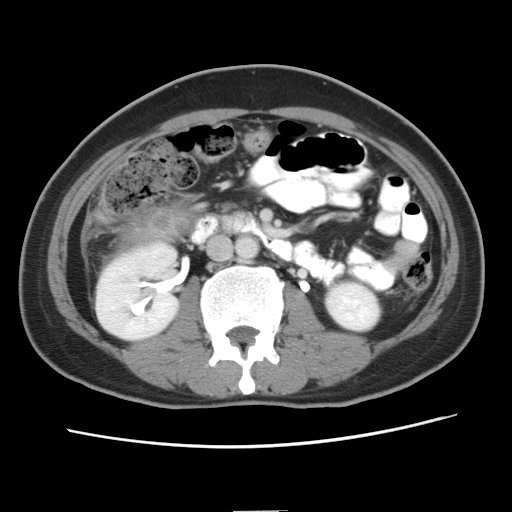 Abdomen | CT slice
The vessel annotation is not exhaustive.
Liver tumor = (left=149, top=210, right=173, bottom=236).